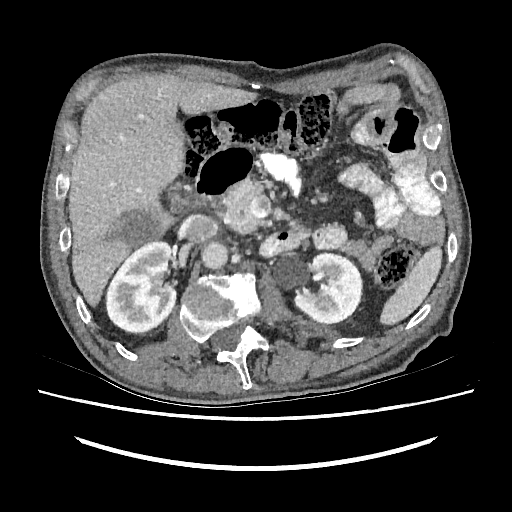 Image size 512x512; CT image

Segmented structures:
* kidney: l=295, t=253, r=361, b=323; l=107, t=242, r=175, b=331
* liver: l=69, t=75, r=254, b=306
* focal liver lesion: l=106, t=208, r=161, b=250; l=73, t=243, r=81, b=252